CT image, Slice index 392
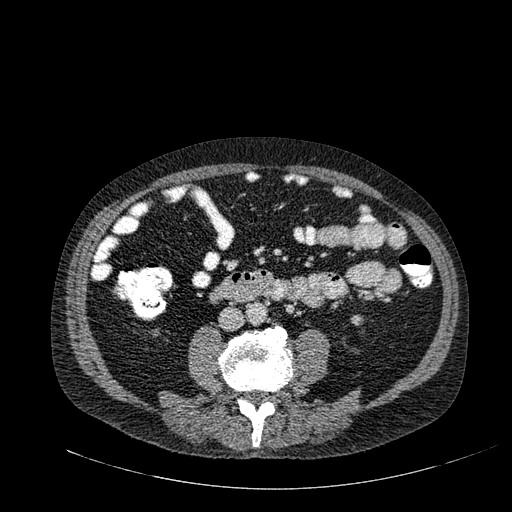
Kidney: bounding box <box>350,315,363,325</box>.